Brain | Slice index 64
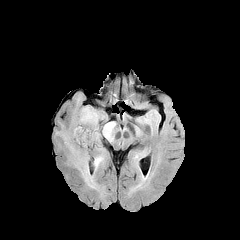
FLAIR MR image.
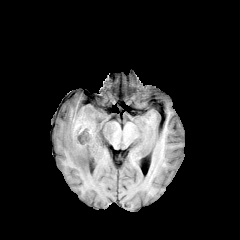
T1-weighted MR.
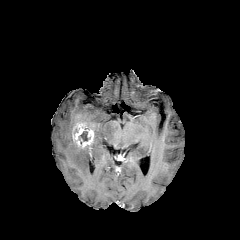
Post-contrast T1-weighted MR image.
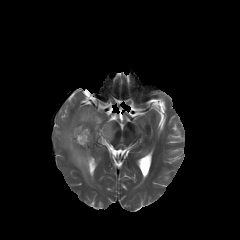
T2-weighted MR.
Edema: <box>93,147,105,170</box>, <box>61,133,99,190</box>, <box>79,105,104,143</box>, <box>102,121,114,142</box>.
Enhancing tumor: <box>71,123,93,147</box>.